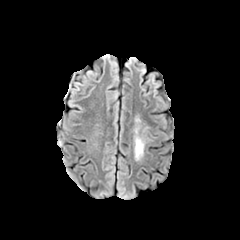
FLAIR magnetic resonance.
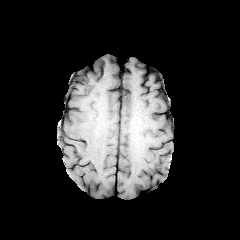
T1-weighted MR.
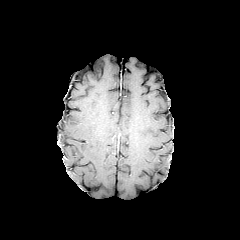
Post-contrast T1-weighted MR image of the same slice.
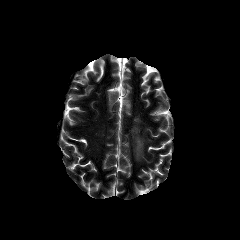
T2-weighted MR image.
Head, 240x240 px
Findings:
* edema: bbox(133, 127, 144, 159)